CT slice

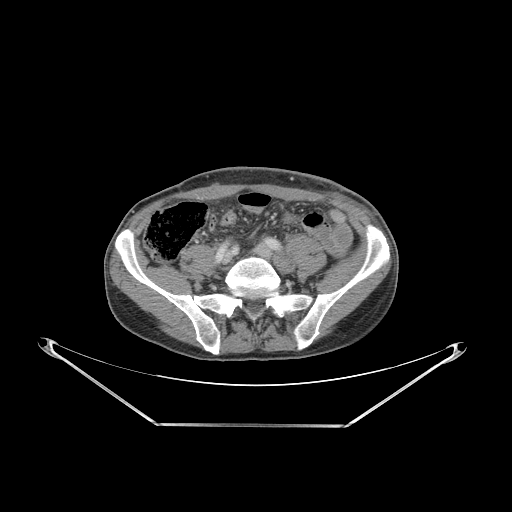

bone: (115, 229, 311, 354), (294, 225, 389, 349)